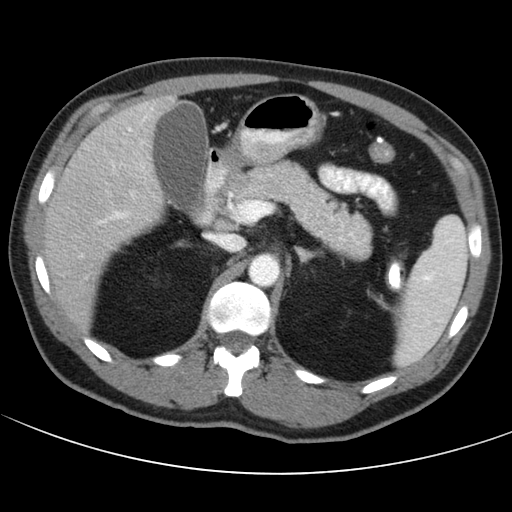 Computed tomography; Liver
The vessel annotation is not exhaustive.
hepatic vessel: (129,128,130,129), (107,212,125,218)